Abdomen; 512x512; CT slice
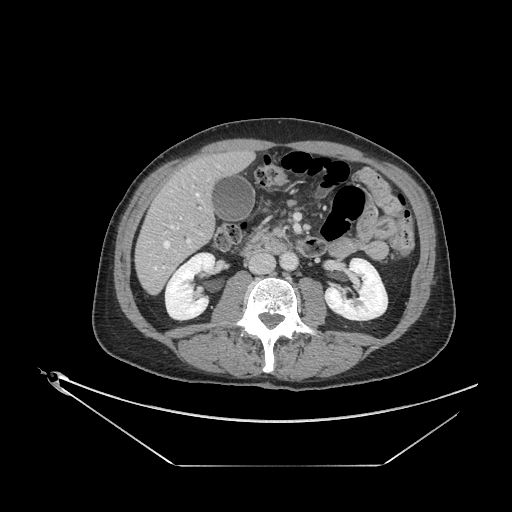 The pancreatic tumor is bounded by l=274, t=228, r=285, b=237. The pancreas is located at l=268, t=225, r=294, b=238.